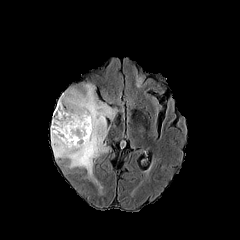
FLAIR magnetic resonance.
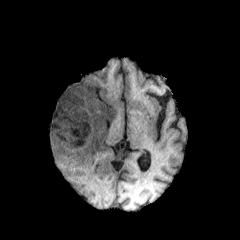
T1-weighted magnetic resonance of the same slice.
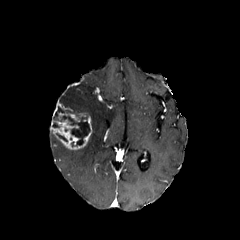
Post-contrast T1-weighted MRI of the same slice.
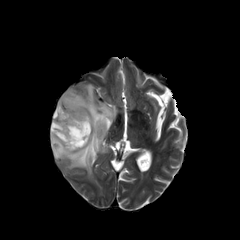
T2-weighted MR image.
Head
Annotated regions:
- edema: bbox(100, 92, 113, 103); bbox(50, 83, 118, 187)
- enhancing tumor: bbox(50, 112, 92, 150); bbox(54, 102, 72, 112)
- non-enhancing tumor core: bbox(70, 120, 90, 146); bbox(53, 107, 71, 121)